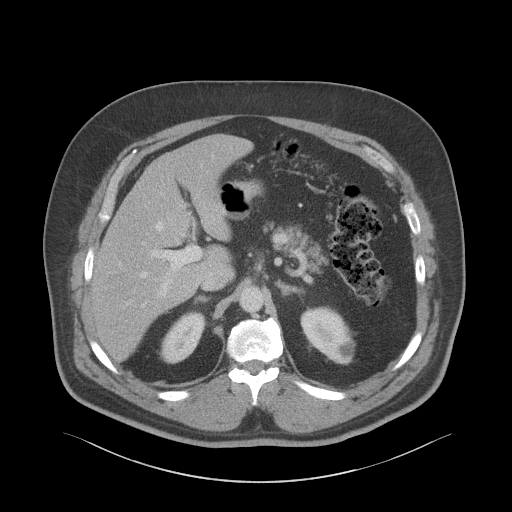
Image size 512x512 | CT

Annotated regions:
* liver: [92,135,245,355]
* kidney: [301,308,351,361], [162,313,204,362]